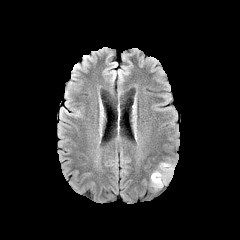
FLAIR MR.
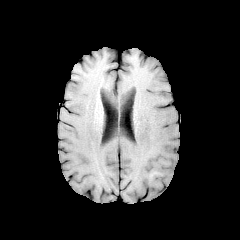
T1-weighted MR of the same slice.
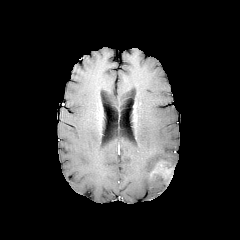
Post-contrast T1-weighted MR of the same slice.
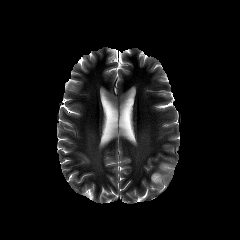
Same slice, T2-weighted MR.
The edema is at {"x1": 151, "y1": 162, "x2": 175, "y2": 190}.